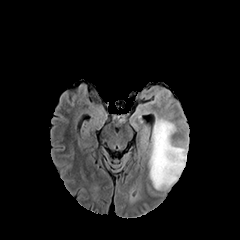
FLAIR MR image.
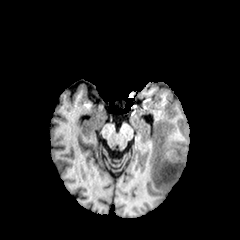
T1-weighted MR image.
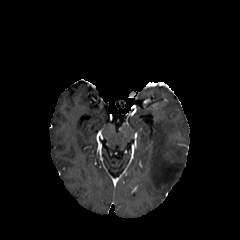
Post-contrast T1-weighted MR of the same slice.
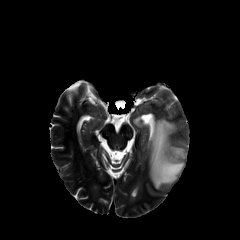
Same slice, T2-weighted MRI.
Brain.
edema:
  - (left=149, top=117, right=187, bottom=188)